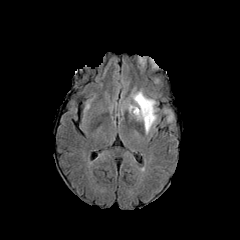
FLAIR MR.
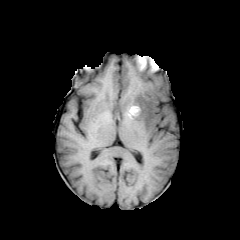
T1-weighted MRI.
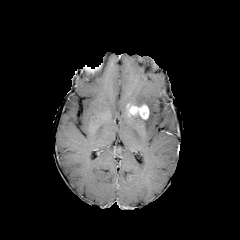
Same slice, post-contrast T1-weighted magnetic resonance.
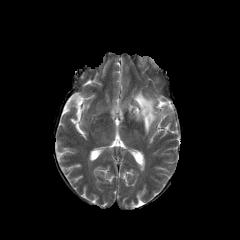
T2-weighted MRI.
The edema is bounded by (133, 91, 156, 133). The enhancing tumor lies within (126, 104, 149, 119).